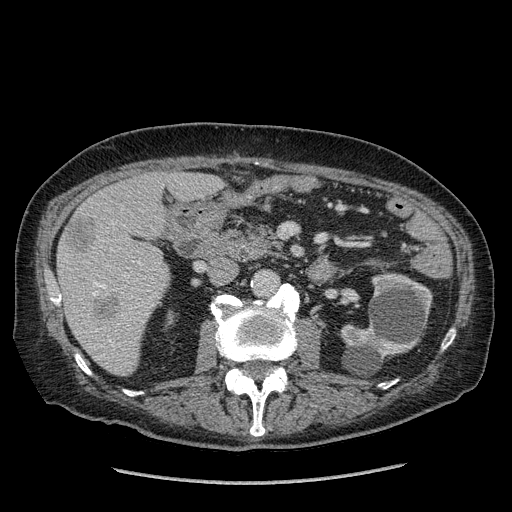

512x512 px | Abdomen | CT

2 focal liver lesion regions appear at region(68, 215, 94, 251); region(95, 295, 117, 317). The liver is located at region(57, 171, 223, 376). 2 kidney regions are located at region(341, 323, 418, 357); region(372, 273, 431, 315).